Computed tomography. Slice 171/245.

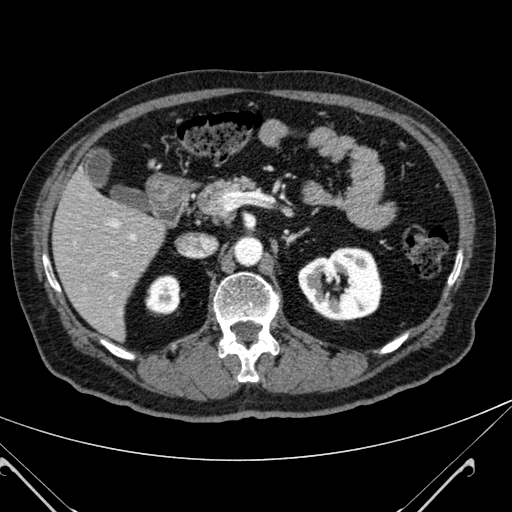 2 kidney regions are located at box=[147, 276, 178, 312]; box=[299, 249, 380, 319]. The liver appears at box=[50, 179, 163, 340].